Brain; Image width 240 mm
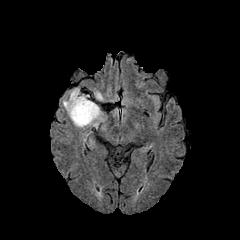
FLAIR MRI.
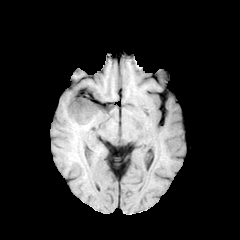
Same slice, T1-weighted MR.
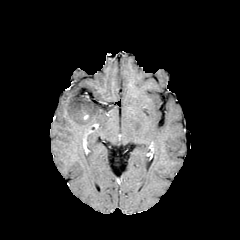
Post-contrast T1-weighted MRI of the same slice.
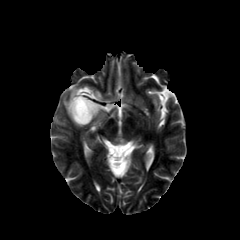
T2-weighted MR.
<segmentation>
  <edema>94,90,103,100; 63,88,101,127</edema>
</segmentation>